Slice index 55, Brain
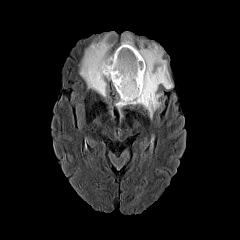
FLAIR MR image.
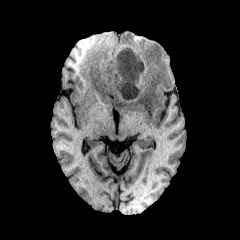
T1-weighted MR.
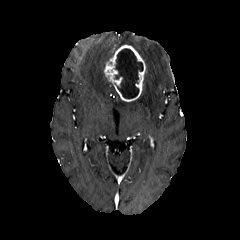
Post-contrast T1-weighted MR.
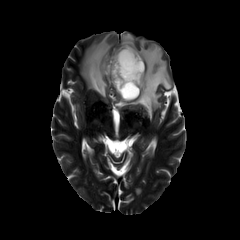
T2-weighted MRI of the same slice.
Edema — 115, 31, 172, 120; 80, 32, 116, 100.
Non-enhancing tumor core — 115, 48, 142, 98.
Enhancing tumor — 102, 44, 145, 103.